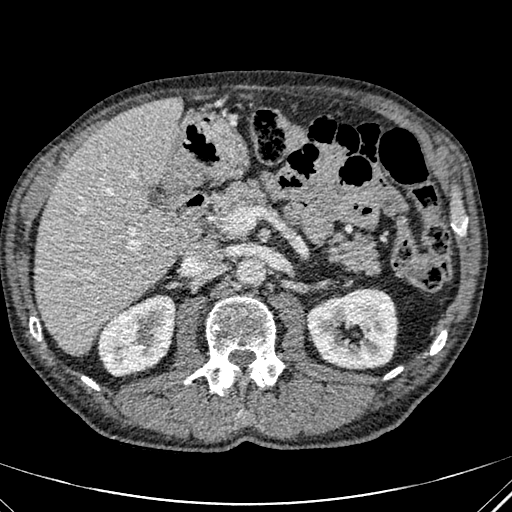 CT

kidney:
  - 99:297:174:374
  - 308:290:395:367
liver:
  - 34:97:200:355